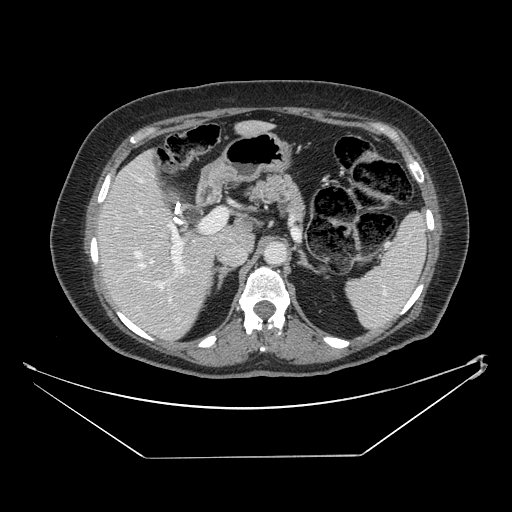 512x512 px. CT slice. Abdomen.

Segmented structures:
- pancreas: box=[243, 171, 306, 229]; box=[234, 211, 265, 235]